Abdomen; CT 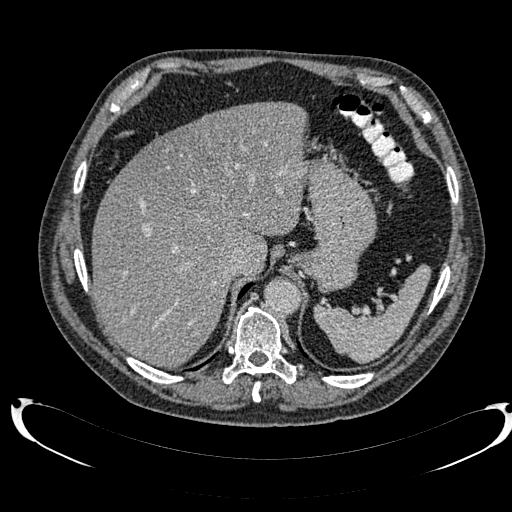

The hepatic lesion appears at 135:107:268:215. 3 liver regions are located at 189:112:218:123, 92:101:307:366, 152:126:183:143.